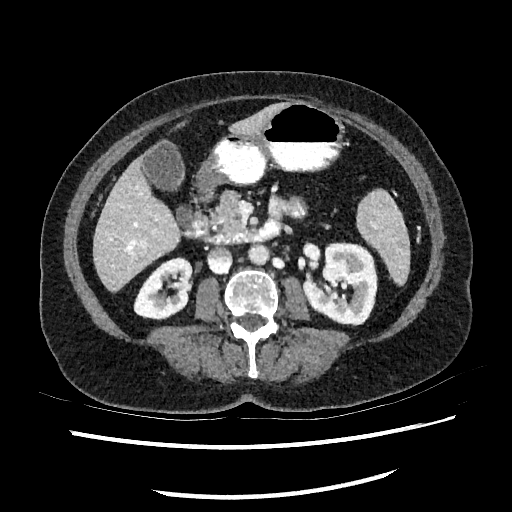
CT slice | 512x512 px
Kidney — (x1=304, y1=244, x2=376, y2=323), (x1=135, y1=259, x2=191, y2=318).
Liver — (x1=232, y1=103, x2=284, y2=134), (x1=93, y1=156, x2=179, y2=291).